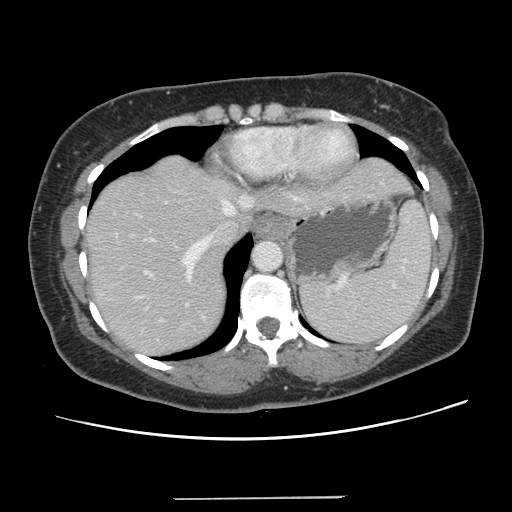
CT slice. Liver. Image size 512x512.
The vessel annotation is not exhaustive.
{"hepatic_vessel": ["box(144, 271, 151, 275)", "box(186, 304, 187, 305)", "box(144, 239, 154, 241)", "box(240, 198, 250, 205)", "box(183, 236, 212, 280)", "box(137, 297, 140, 297)", "box(223, 202, 233, 214)"]}